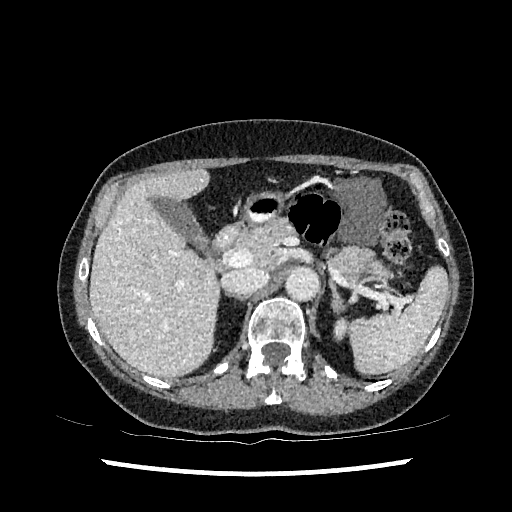

Image size 512x512, Computed tomography, Liver
The liver is bounded by 91, 169, 219, 377. The kidney is at 336, 321, 345, 334. The hepatic lesion is bounded by 143, 254, 149, 267.